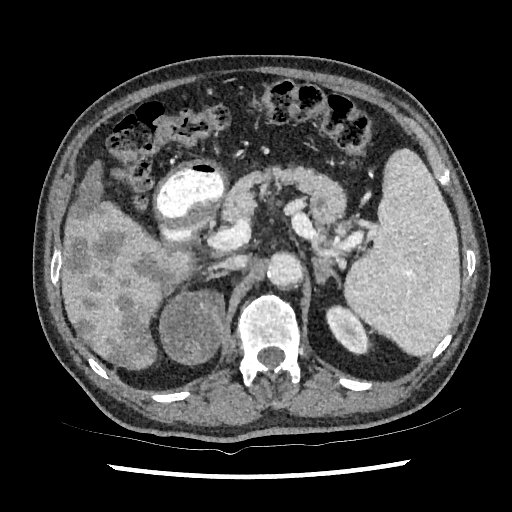 CT
{
  "kidney": [
    "<box>327,306,367,353</box>"
  ],
  "focal_liver_lesion": [
    "<box>161,246,175,254</box>",
    "<box>117,275,131,287</box>",
    "<box>68,161,103,221</box>",
    "<box>64,230,128,293</box>",
    "<box>132,253,178,293</box>",
    "<box>74,318,95,345</box>",
    "<box>80,295,103,312</box>",
    "<box>104,295,155,367</box>"
  ],
  "liver": [
    "<box>130,350,156,368</box>",
    "<box>61,187,196,359</box>"
  ]
}